Slice index 416, Field of view 434 mm wide, 1.00 mm slice spacing, Chest, CT

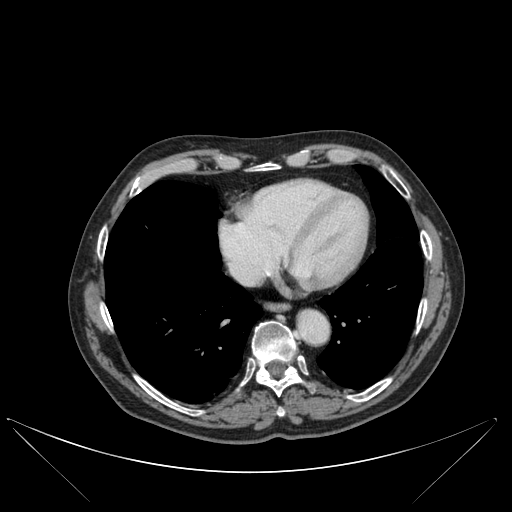
Bone — left=305, top=380, right=316, bottom=393; left=134, top=376, right=201, bottom=414; left=421, top=231, right=431, bottom=258; left=131, top=176, right=147, bottom=194; left=100, top=304, right=112, bottom=328; left=298, top=357, right=307, bottom=374; left=97, top=227, right=107, bottom=258; left=241, top=321, right=302, bottom=396; left=347, top=378, right=391, bottom=401; left=253, top=164, right=279, bottom=170; left=417, top=299, right=426, bottom=330.
Lung — left=317, top=165, right=422, bottom=388; left=104, top=181, right=262, bottom=403.